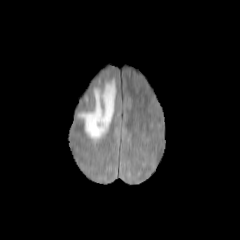
FLAIR magnetic resonance.
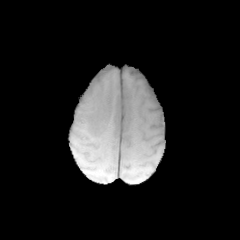
T1-weighted MR.
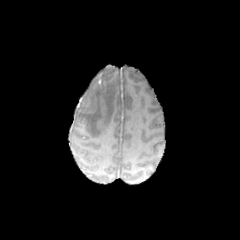
Post-contrast T1-weighted MR.
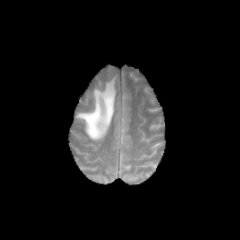
T2-weighted MRI.
240x240 px, Head
<segmentation>
  <edema>77, 79, 115, 142</edema>
</segmentation>